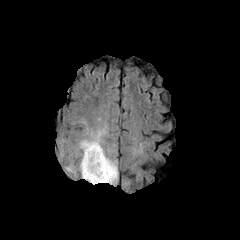
FLAIR magnetic resonance.
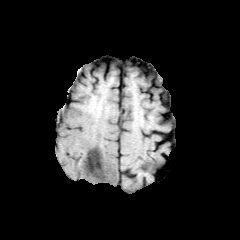
T1-weighted MR.
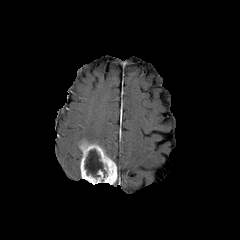
Post-contrast T1-weighted MR.
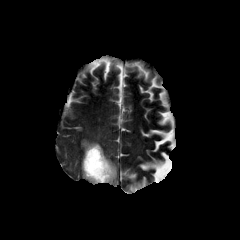
Same slice, T2-weighted MR image.
240x240 px
<segmentation>
  <enhancing_tumor>box(79, 139, 117, 183)</enhancing_tumor>
  <edema>box(64, 115, 118, 183); box(58, 136, 73, 159)</edema>
  <non-enhancing_tumor_core>box(84, 148, 106, 178)</non-enhancing_tumor_core>
</segmentation>